CT slice. Image size 512x512. Slice index 65.

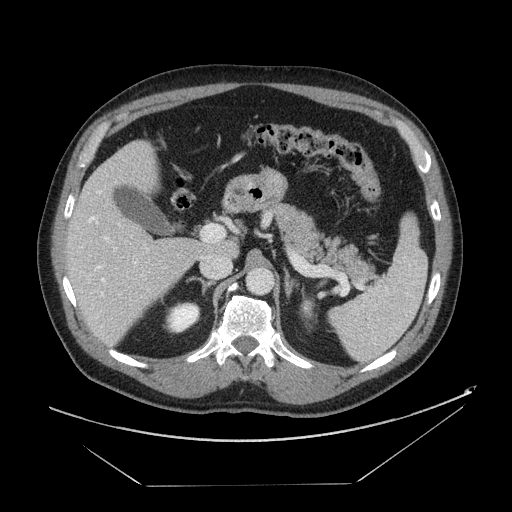
Findings:
* pancreatic tumor: (left=362, top=265, right=376, bottom=277)
* pancreas: (left=270, top=203, right=374, bottom=284)